Image size 240x240
FLAIR MR image.
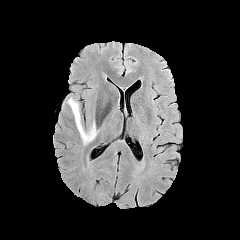
T1-weighted MR.
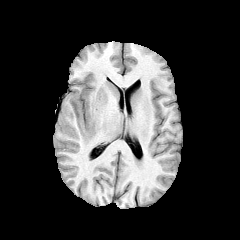
Post-contrast T1-weighted MR.
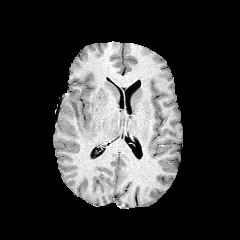
T2-weighted MRI.
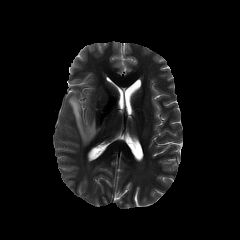
edema:
  - [66, 95, 97, 144]